FLAIR MR image.
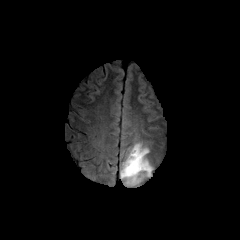
T1-weighted magnetic resonance.
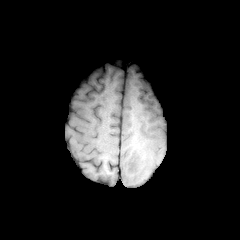
Post-contrast T1-weighted MR.
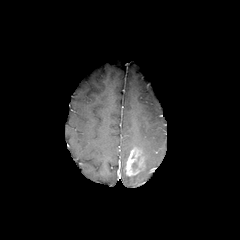
T2-weighted MRI.
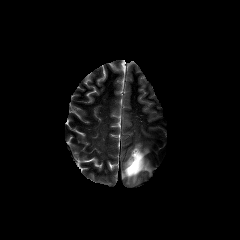
240x240.
Segmented structures:
* edema: box=[120, 142, 153, 185]
* enhancing tumor: box=[125, 148, 144, 176]